MR image, Medial temporal lobe

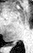

- posterior hippocampus: bbox=[8, 43, 15, 46]